Computed tomography. Slice 75 of 117.
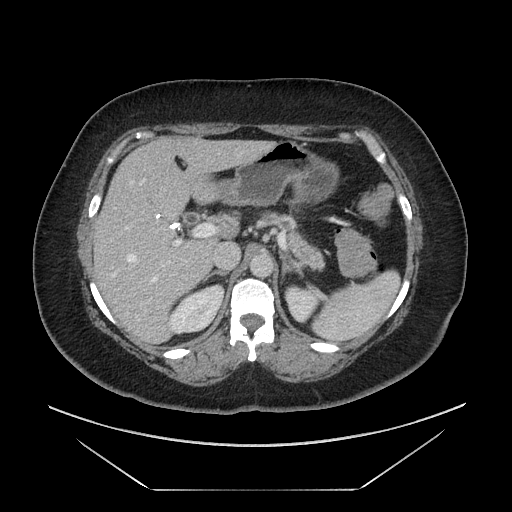

The pancreas lies within 263, 213, 323, 267.